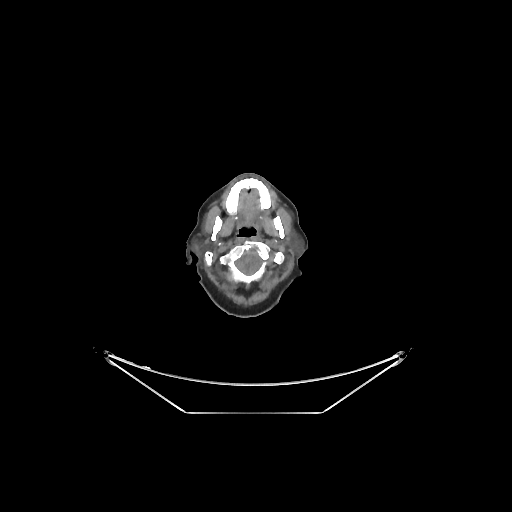 Brain | CT image

The brain is located at (left=234, top=248, right=262, bottom=275).